Computed tomography | Abdomen 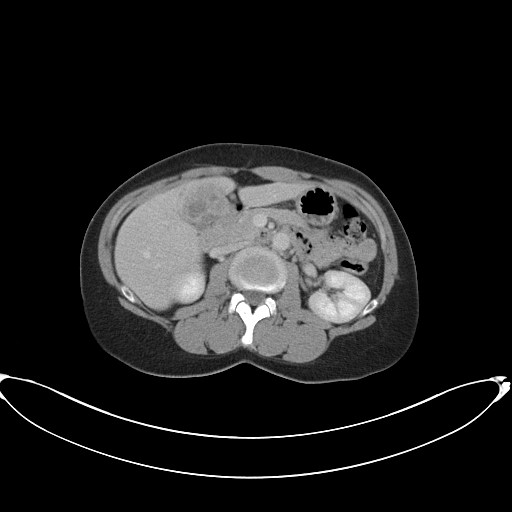

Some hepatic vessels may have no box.
The liver tumor is at region(186, 186, 231, 236). The hepatic vessel appears at region(143, 251, 149, 257).